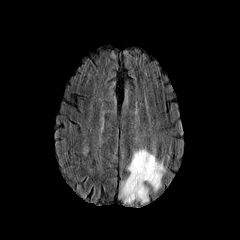
FLAIR MRI.
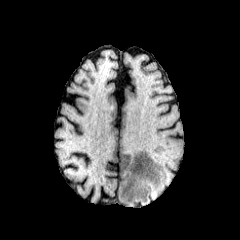
T1-weighted MR image.
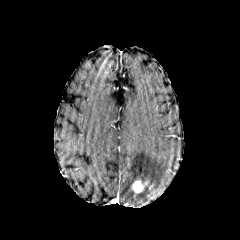
Same slice, post-contrast T1-weighted MR image.
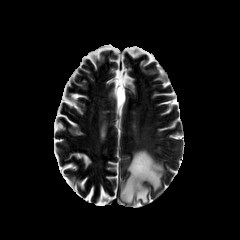
T2-weighted MR image.
240x240
The enhancing tumor is at x1=131 y1=180 x2=146 y2=194. The edema is at x1=116 y1=149 x2=166 y2=205.